MRI, Heart, Field of view 400 mm wide, 1.37 mm slice spacing 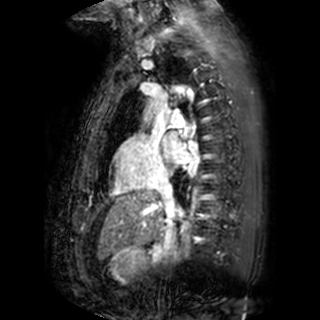 The left atrium is at bbox=[163, 131, 189, 163].